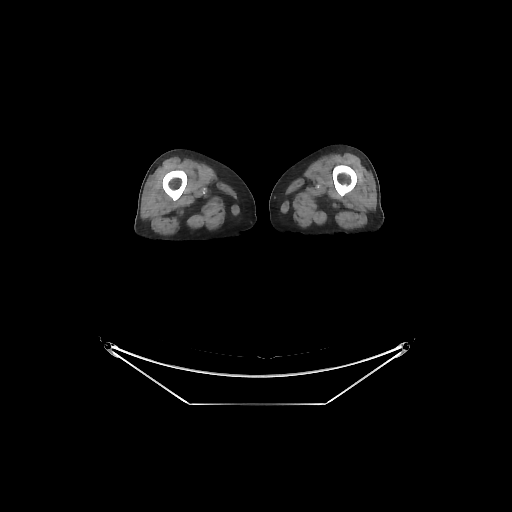
CT image, 512x512

Segmented structures:
• bone: (333, 165, 356, 196), (162, 170, 186, 200)